Abdomen, CT, Slice 86/181, 512x512 px 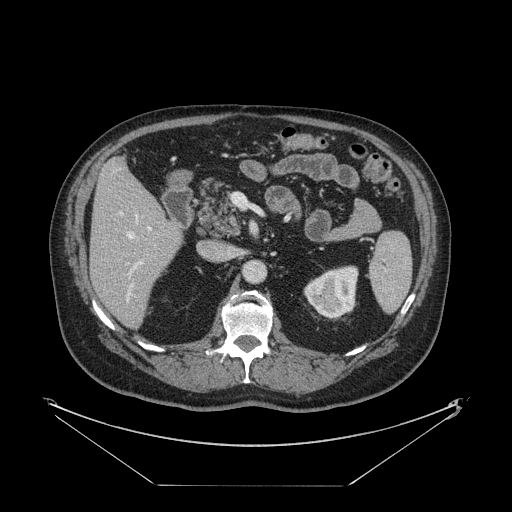
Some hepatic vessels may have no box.
3 hepatic vessel regions are bounded by <box>120,212,121,214</box>, <box>131,262,140,270</box>, <box>147,227,149,229</box>.